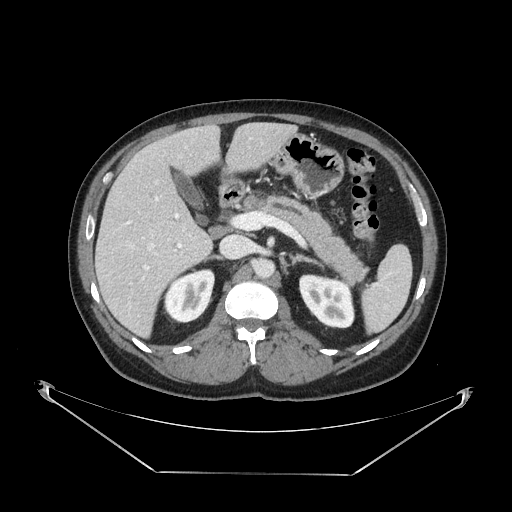 Image size 512x512; Computed tomography; Abdomen

pancreas:
  - bbox=[262, 195, 368, 286]
pancreatic_tumor:
  - bbox=[257, 198, 268, 207]